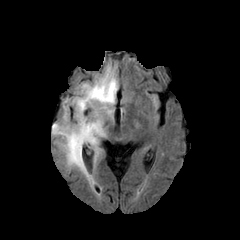
FLAIR magnetic resonance.
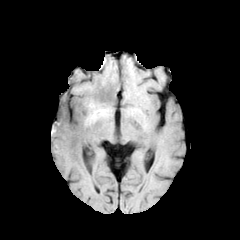
T1-weighted MR of the same slice.
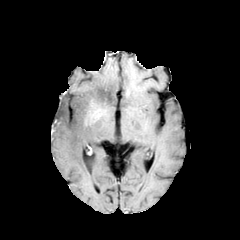
Post-contrast T1-weighted MR of the same slice.
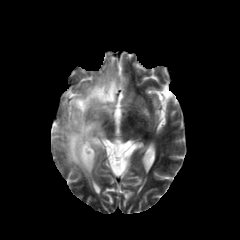
T2-weighted magnetic resonance.
240x240 px.
Edema — box(52, 62, 119, 183).